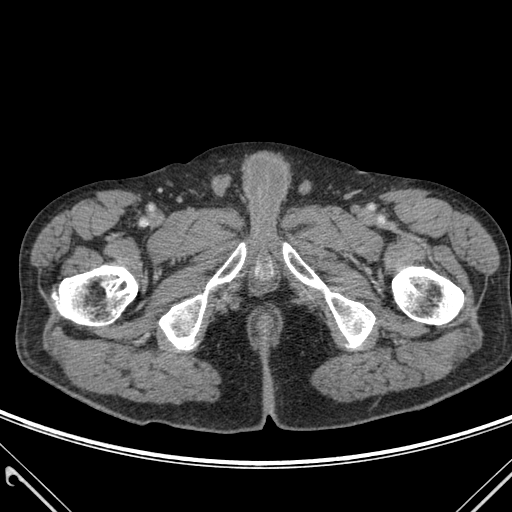 CT
Bone — 159, 243, 245, 349; 392, 266, 463, 324; 283, 243, 375, 347; 52, 265, 137, 325.